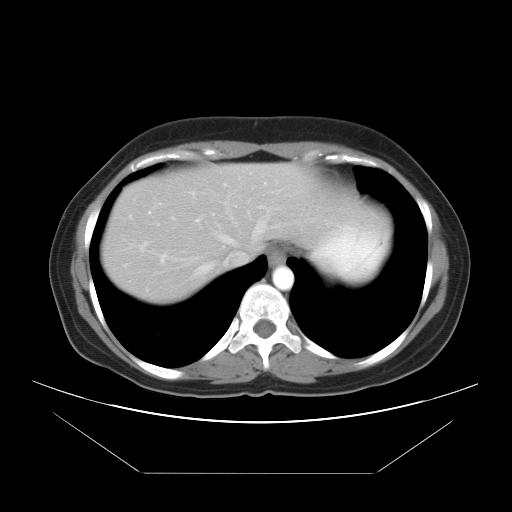 CT scan slice; Liver; 512x512
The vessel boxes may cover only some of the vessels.
Hepatic vessel: bounding box box=[222, 237, 232, 241]; box=[255, 222, 263, 234]; box=[141, 243, 146, 249]; box=[195, 262, 213, 274]; box=[225, 260, 227, 263].